512x512 px. Image width 420 mm. Computed tomography.

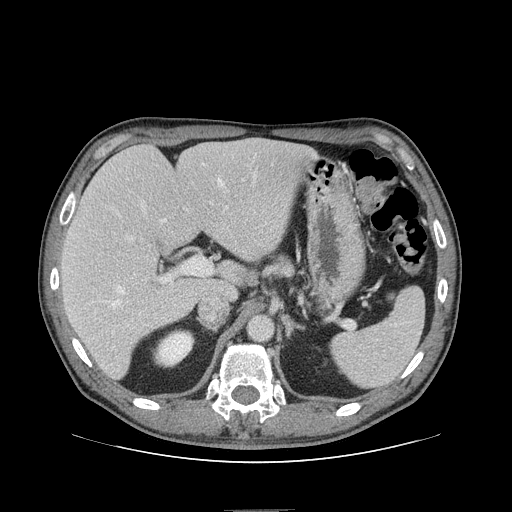
pancreas:
  - l=272, t=252, r=289, b=267